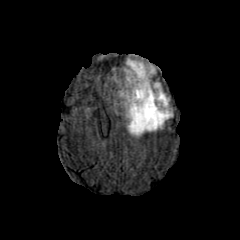
FLAIR MR.
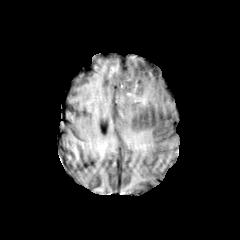
T1-weighted MRI.
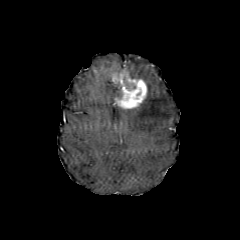
Post-contrast T1-weighted magnetic resonance.
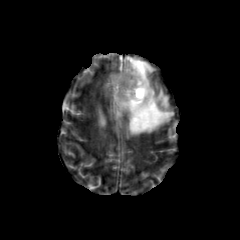
T2-weighted magnetic resonance of the same slice.
Brain.
edema:
  - 124, 58, 173, 135
enhancing_tumor:
  - 113, 69, 147, 109